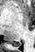

Image size 35x52. Magnetic resonance.
{"posterior_hippocampus": ["rect(7, 41, 20, 46)"]}